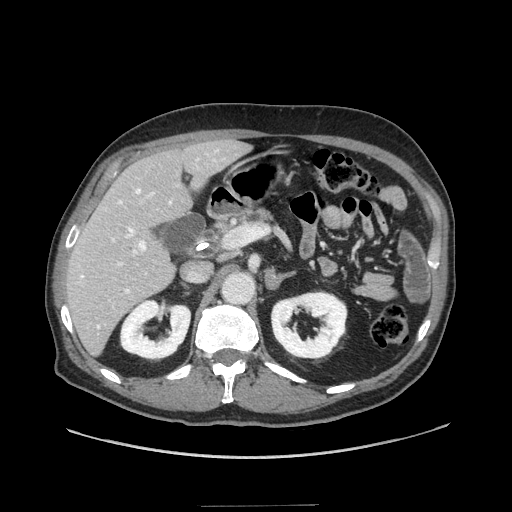

CT | Image size 512x512

Segmented structures:
• pancreas: bbox(243, 210, 270, 224)